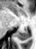
MR; Medial temporal lobe
posterior hippocampus: l=15, t=29, r=28, b=40